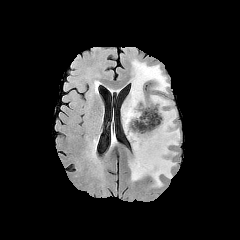
FLAIR MR image.
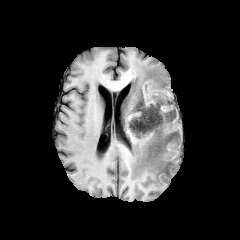
Same slice, T1-weighted magnetic resonance.
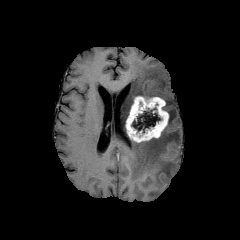
Post-contrast T1-weighted magnetic resonance.
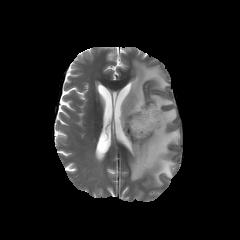
Same slice, T2-weighted MRI.
Head
edema:
  - [x1=121, y1=60, x2=179, y2=185]
non-enhancing_tumor_core:
  - [x1=142, y1=126, x2=173, y2=153]
  - [x1=166, y1=110, x2=173, y2=125]
  - [x1=130, y1=107, x2=161, y2=132]
enhancing_tumor:
  - [x1=126, y1=96, x2=168, y2=141]